Slice 69 of 155.
FLAIR MRI.
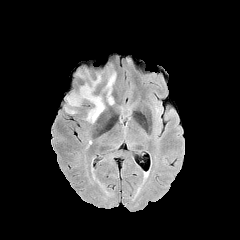
T1-weighted MR image.
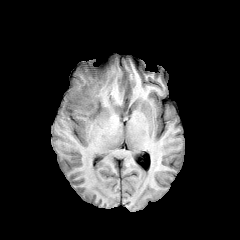
Post-contrast T1-weighted MRI.
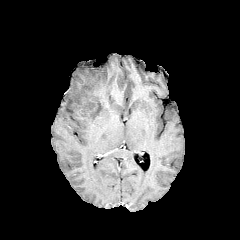
T2-weighted MR.
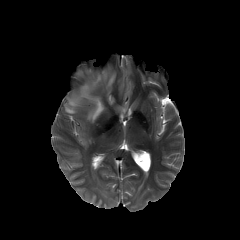
edema: 65 69 116 123